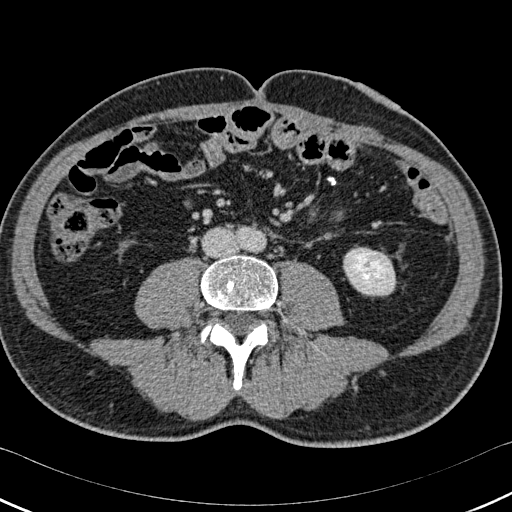

CT image.
The kidney appears at left=344, top=248, right=394, bottom=294. 2 bone regions are bounded by left=200, top=256, right=277, bottom=310; left=201, top=323, right=268, bottom=390.